CT; Abdomen; 512x512 px 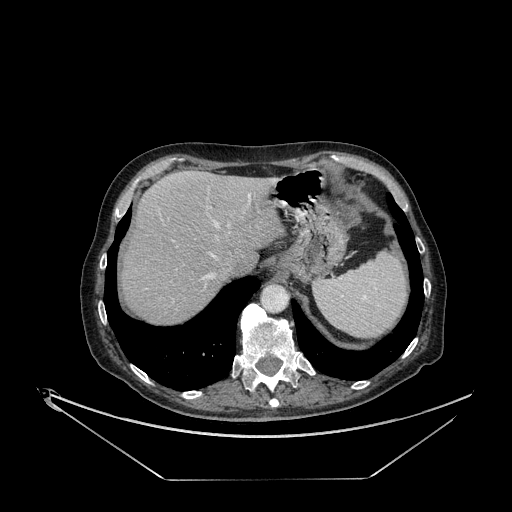
Liver — region(122, 170, 280, 324).